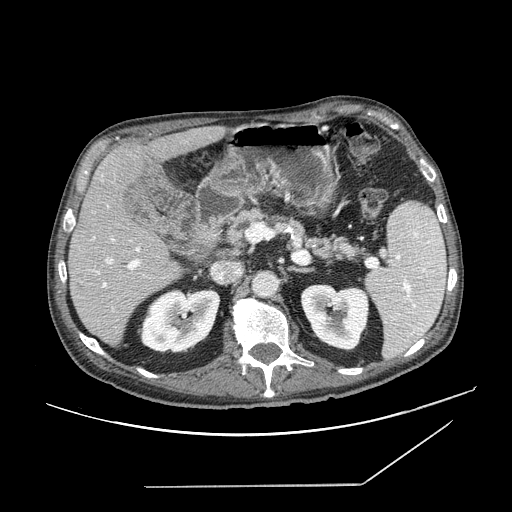

CT slice, Abdomen
Annotated regions:
• pancreas: (307,238,335,255), (289,222,304,238), (227,212,262,241)